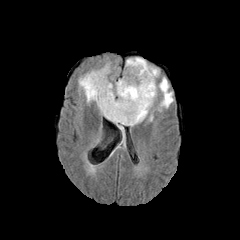
FLAIR magnetic resonance.
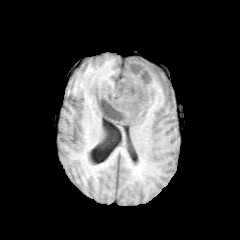
T1-weighted MR image of the same slice.
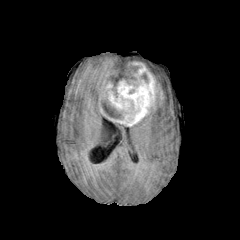
Post-contrast T1-weighted magnetic resonance.
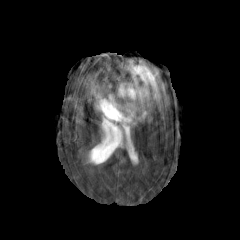
Same slice, T2-weighted MRI.
Brain; Image size 240x240
• non-enhancing tumor core: (left=130, top=63, right=140, bottom=72), (left=141, top=72, right=148, bottom=81), (left=101, top=101, right=121, bottom=118)
• enhancing tumor: (left=99, top=61, right=163, bottom=126)
• edema: (left=78, top=63, right=110, bottom=114), (left=114, top=122, right=125, bottom=147), (left=130, top=106, right=153, bottom=127), (left=118, top=57, right=173, bottom=112)